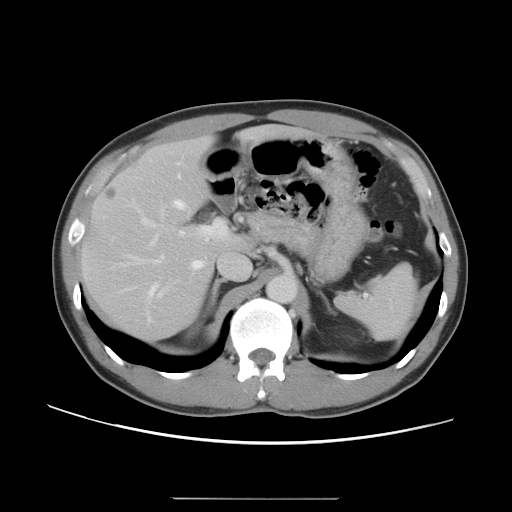 512x512. Computed tomography. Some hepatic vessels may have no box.
2 liver tumor regions appear at 132,162,140,169; 104,188,116,199. 12 hepatic vessel regions are located at 118,255,140,266; 148,314,152,321; 148,282,165,297; 191,260,205,269; 180,231,186,235; 129,201,154,225; 216,231,228,238; 153,255,163,263; 152,236,157,243; 178,174,180,177; 198,232,199,234; 173,200,187,209.